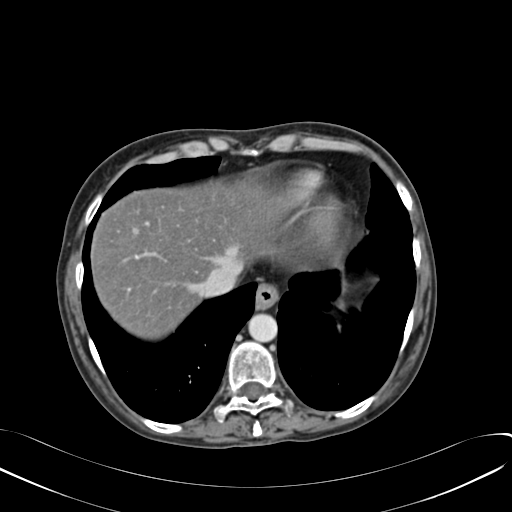 CT slice | Image size 512x512

- liver: region(92, 183, 282, 339)